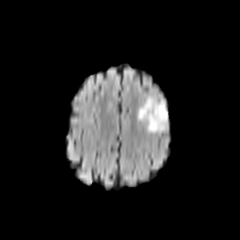
FLAIR MRI.
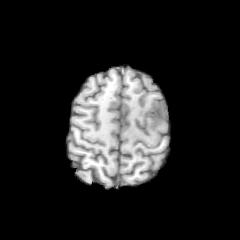
T1-weighted MR image.
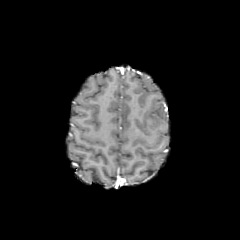
Same slice, post-contrast T1-weighted MR.
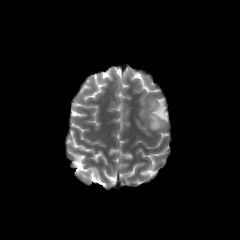
T2-weighted MRI of the same slice.
<segmentation>
  <edema><box>137,95,168,132</box></edema>
  <non-enhancing_tumor_core><box>151,103,166,118</box></non-enhancing_tumor_core>
</segmentation>